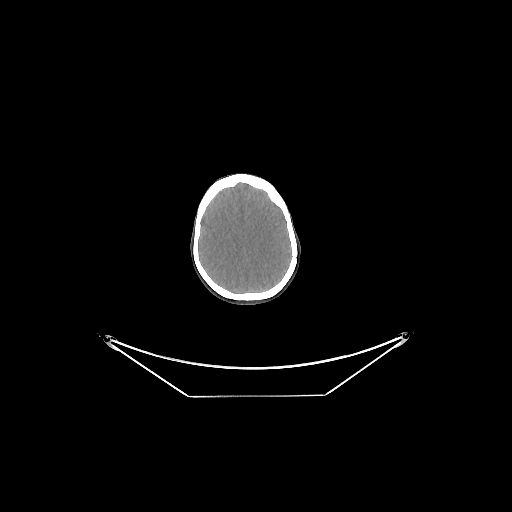 CT image. Brain. Brain — bbox(198, 182, 292, 293).